FLAIR MR image.
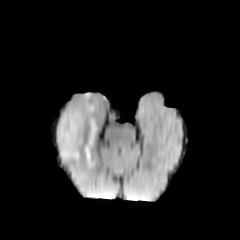
T1-weighted MR image.
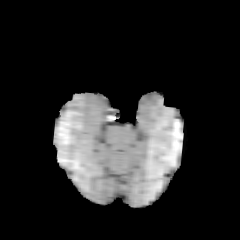
Post-contrast T1-weighted magnetic resonance.
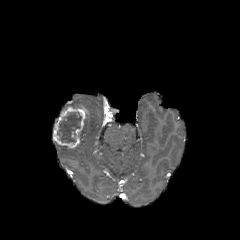
T2-weighted magnetic resonance.
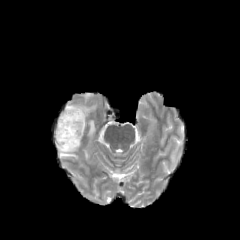
Findings:
* edema: [58,145,79,160], [68,93,96,162]
* non-enhancing tumor core: [57,112,82,143]
* enhancing tumor: [53,105,88,148]